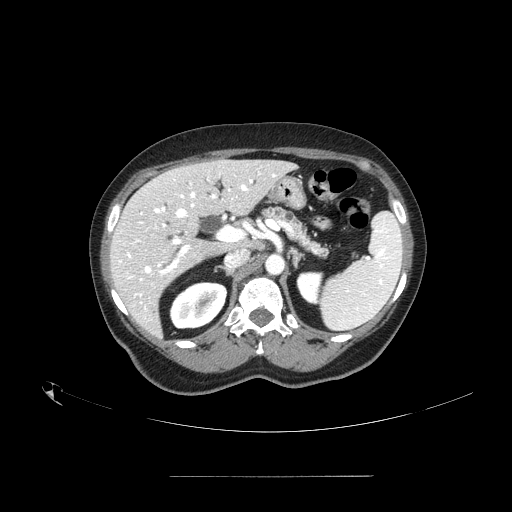

CT scan slice; 512x512 px
pancreas: 350:251:359:259, 262:206:332:258